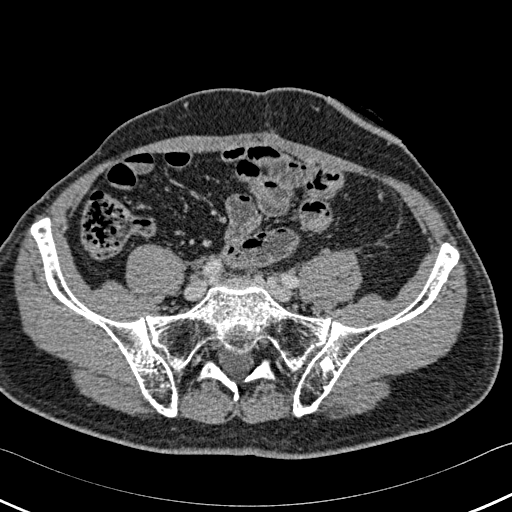
Computed tomography

3 bone regions are bounded by l=200, t=362, r=238, b=400; l=30, t=218, r=458, b=416; l=245, t=361, r=274, b=381.